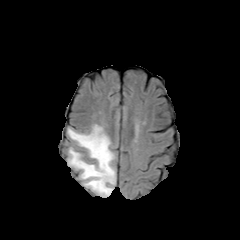
FLAIR MRI.
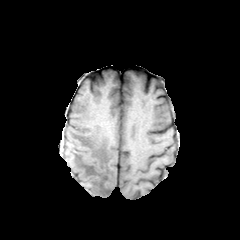
T1-weighted MRI.
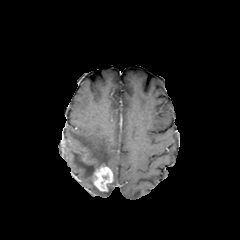
Post-contrast T1-weighted MR image of the same slice.
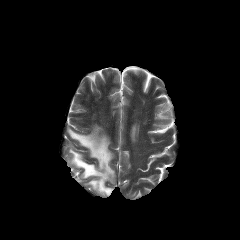
T2-weighted magnetic resonance.
Image size 240x240.
{
  "enhancing_tumor": [
    "92, 166, 113, 191"
  ],
  "edema": [
    "67, 124, 115, 197"
  ]
}